FLAIR magnetic resonance.
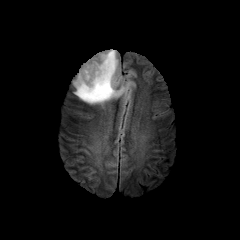
T1-weighted magnetic resonance.
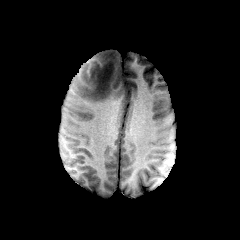
Post-contrast T1-weighted MRI.
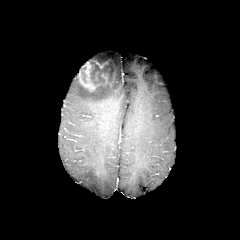
T2-weighted magnetic resonance.
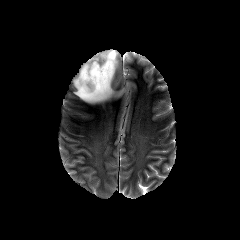
Segmented structures:
- edema: 73,49,129,105
- enhancing tumor: 79,62,95,90
- non-enhancing tumor core: 80,66,87,83; 87,57,116,94